Computed tomography; Image size 512x512; Image width 426 mm

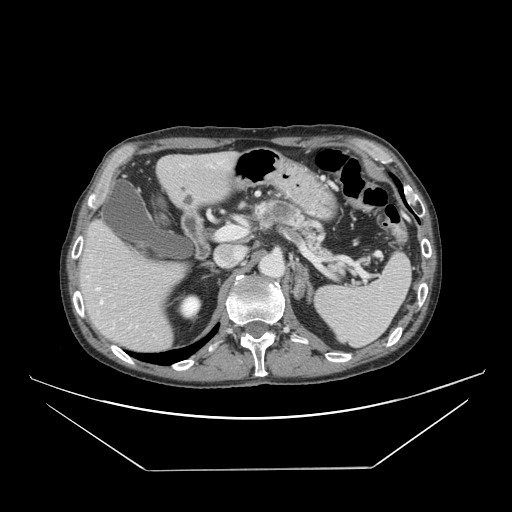

pancreas:
  - 249 196 349 279
pancreatic_tumor:
  - 265 202 294 220